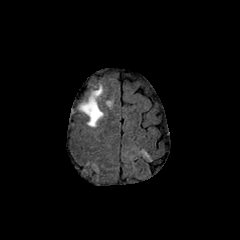
FLAIR MR image.
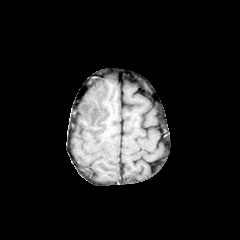
T1-weighted magnetic resonance.
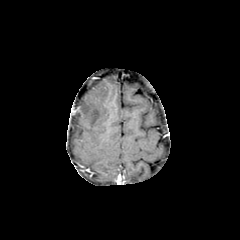
Same slice, post-contrast T1-weighted MRI.
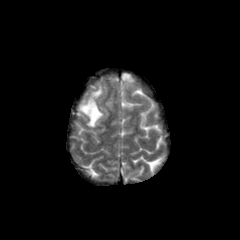
Same slice, T2-weighted MR.
Brain
Edema — box(79, 85, 103, 127).